Image width 408 mm; CT 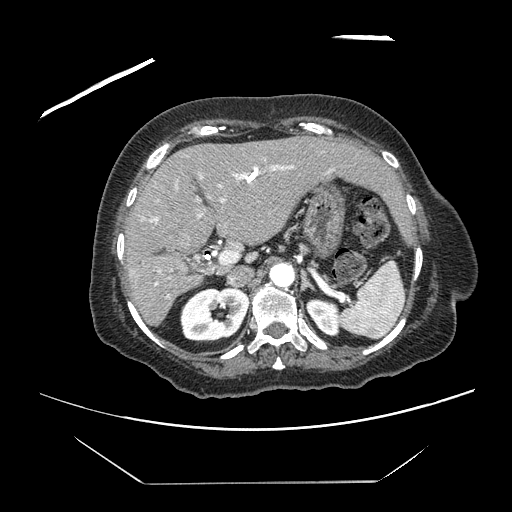
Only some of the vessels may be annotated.
Annotated regions:
- hepatic vessel: rect(220, 251, 238, 264); rect(151, 218, 157, 221); rect(234, 173, 248, 178)